Slice index 48. MRI slice. Cardiac.
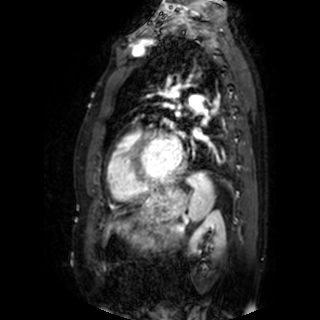
Left atrium = left=193, top=129, right=204, bottom=138.